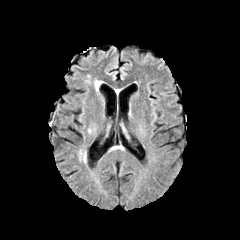
FLAIR MRI.
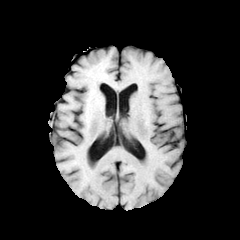
T1-weighted MRI.
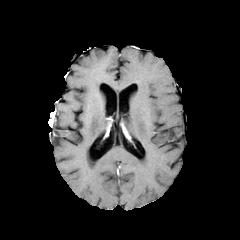
Same slice, post-contrast T1-weighted MRI.
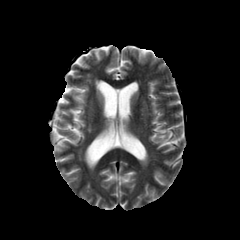
T2-weighted MR image.
Head | 240x240
{
  "edema": [
    "left=94, top=80, right=99, bottom=94"
  ]
}